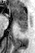
MR image. Medial temporal lobe.

Anterior hippocampus: [10, 7, 27, 23].
Posterior hippocampus: [18, 24, 27, 31].